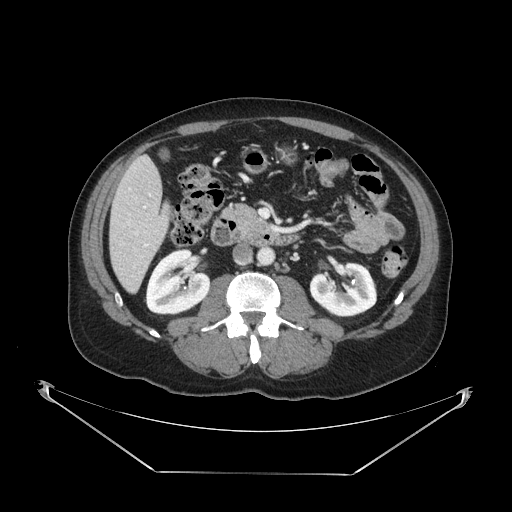 Computed tomography
The pancreas is at <bbox>221, 204, 271, 232</bbox>.